FLAIR MRI.
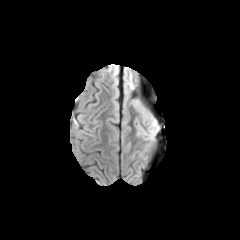
T1-weighted MR image.
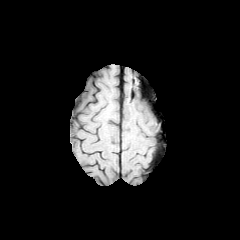
Post-contrast T1-weighted magnetic resonance.
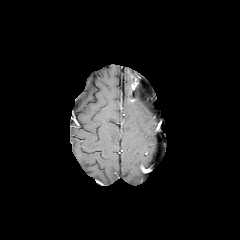
T2-weighted MR image.
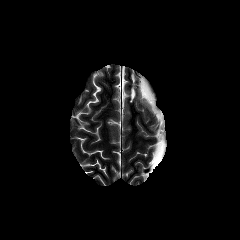
240x240
Findings:
• edema: {"x1": 142, "y1": 108, "x2": 151, "y2": 124}, {"x1": 124, "y1": 81, "x2": 131, "y2": 99}, {"x1": 138, "y1": 119, "x2": 157, "y2": 139}